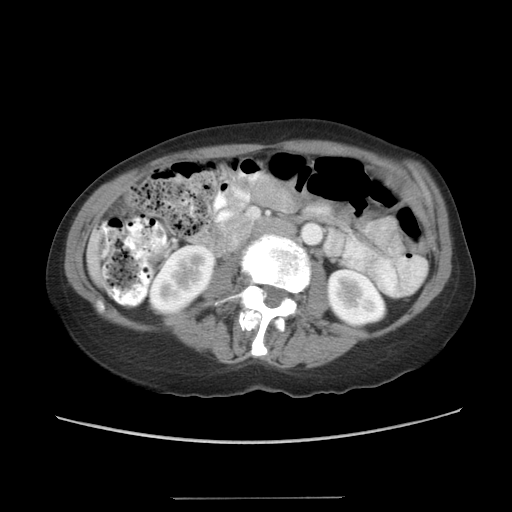 CT
The colon tumor is bounded by <box>147,253,163,268</box>.